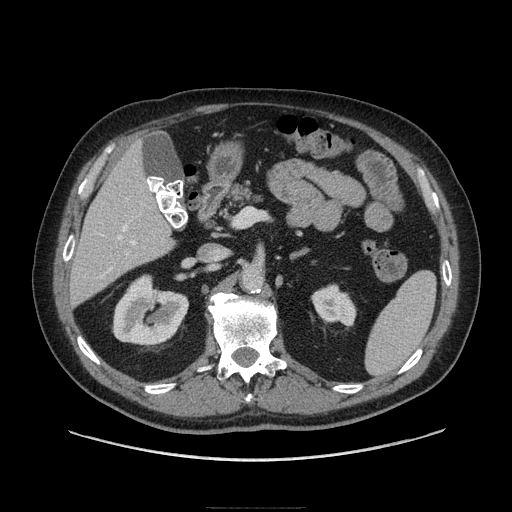
Abdomen | Computed tomography
The pancreas lies within rect(224, 181, 261, 211).